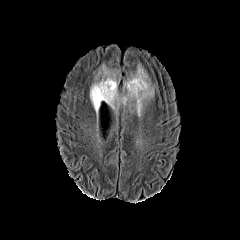
FLAIR magnetic resonance.
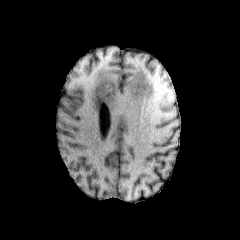
T1-weighted MR image of the same slice.
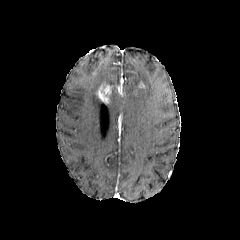
Post-contrast T1-weighted MR of the same slice.
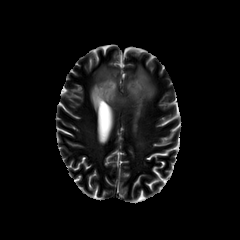
T2-weighted MR.
Head
* edema: bbox(90, 65, 119, 115); bbox(108, 66, 154, 115)
* enhancing tumor: bbox(96, 83, 113, 103); bbox(115, 84, 124, 96)